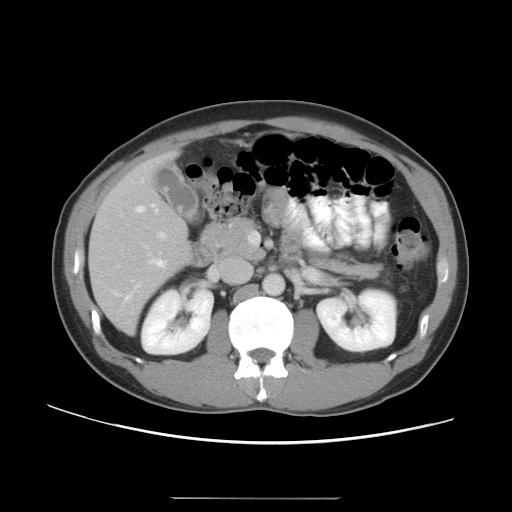

Computed tomography
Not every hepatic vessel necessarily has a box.
8 hepatic vessel regions appear at 134:281:139:286, 125:295:130:302, 149:252:166:267, 114:292:119:295, 142:179:143:182, 136:206:145:212, 152:204:157:211, 159:232:165:238.